Field of view 410 mm wide, 7.50 mm slice spacing; CT image; Abdomen

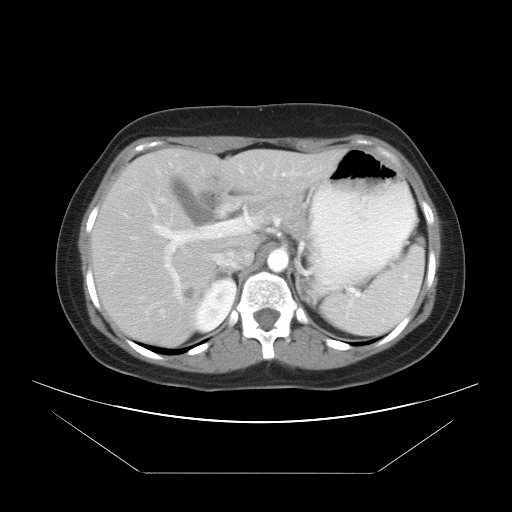 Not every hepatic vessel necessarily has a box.
2 hepatic vessel regions are located at (left=275, top=218, right=279, bottom=224), (left=152, top=212, right=253, bottom=300). The liver tumor is at (left=184, top=287, right=196, bottom=298).